Image size 512x512; CT; Liver

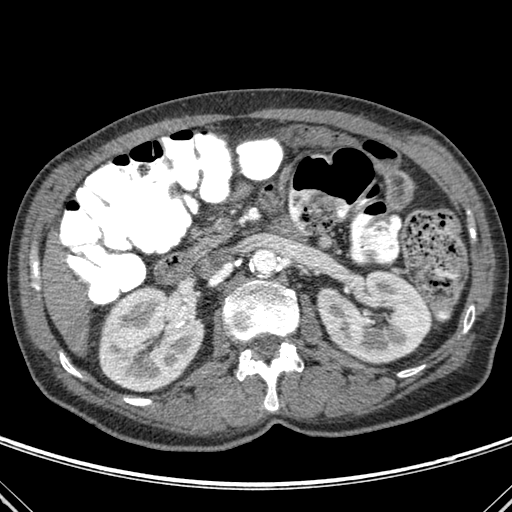 2 kidney regions are bounded by l=100, t=288, r=203, b=390; l=318, t=272, r=430, b=362. The liver is bounded by l=44, t=228, r=90, b=354. 8 bone regions appear at l=463, t=305, r=474, b=333; l=223, t=278, r=298, b=343; l=397, t=365, r=424, b=377; l=124, t=398, r=151, b=405; l=60, t=352, r=81, b=377; l=30, t=257, r=38, b=278; l=237, t=342, r=303, b=411; l=244, t=208, r=258, b=219.